Brain | CT image | Slice index 511

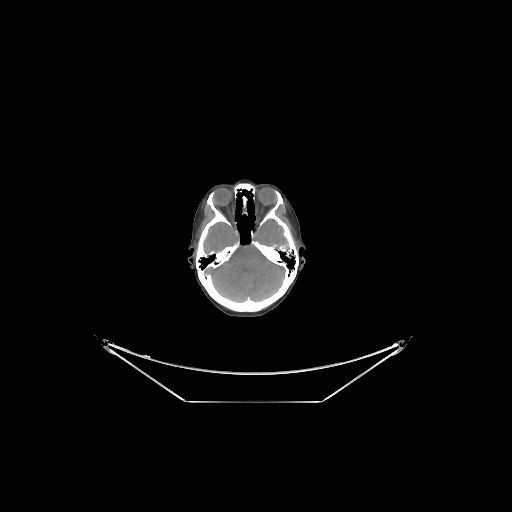 brain: box=[203, 221, 285, 302]; box=[251, 218, 289, 252]